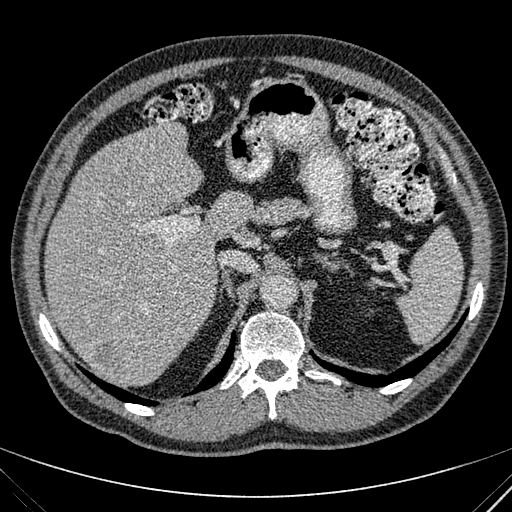 CT image. 512x512.

liver lesion: region(92, 334, 127, 378) | liver: region(47, 123, 251, 385)